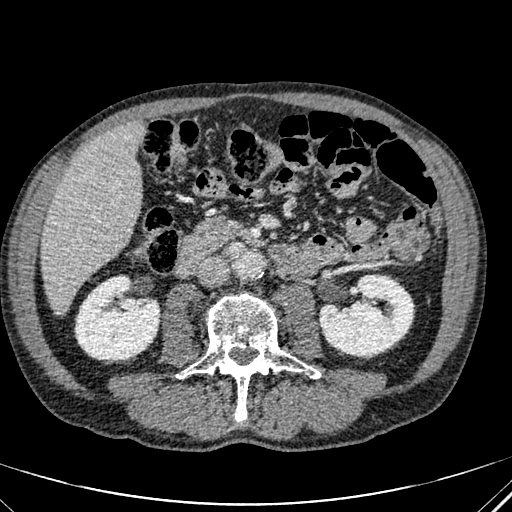 512x512 | CT image
Kidney: (76, 277, 159, 359), (320, 275, 412, 355).
Liver: (40, 121, 142, 313).